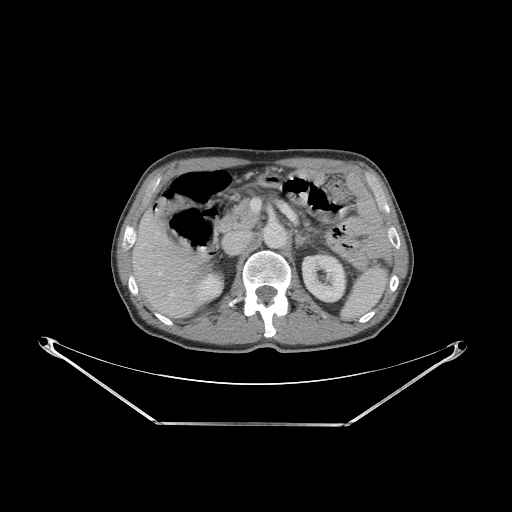
512x512 px. Abdomen. Computed tomography.

Annotated regions:
• liver: 133 207 211 317
• bone: 243 251 290 336, 390 276 398 290, 389 229 399 248, 124 229 132 242, 156 314 171 324, 359 312 374 322, 129 278 137 294
• kidney: 195 274 220 300, 303 256 344 301